Image width 240 mm; Slice 89/155; Brain
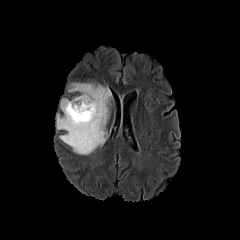
FLAIR MR.
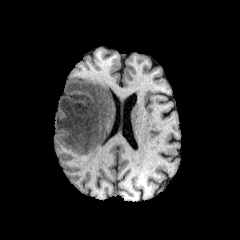
T1-weighted magnetic resonance of the same slice.
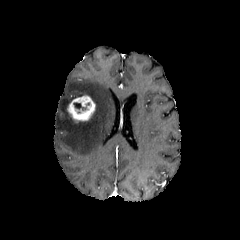
Post-contrast T1-weighted magnetic resonance of the same slice.
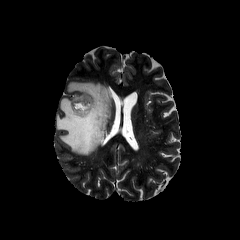
Same slice, T2-weighted MR.
<segmentation>
  <enhancing_tumor>bbox(67, 95, 95, 123)</enhancing_tumor>
  <edema>bbox(55, 80, 112, 154)</edema>
</segmentation>